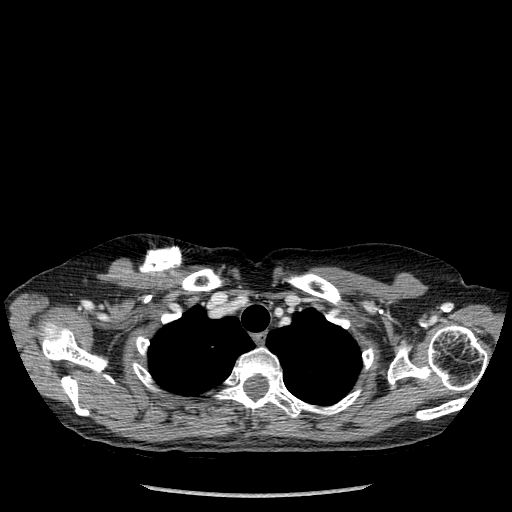

Thorax; Computed tomography

12 bone regions are located at 135,335,149,355; 362,348,373,369; 161,309,181,323; 387,324,487,390; 416,398,466,420; 132,362,157,390; 181,269,222,292; 286,273,341,305; 215,347,360,417; 59,376,89,415; 39,319,114,383; 325,310,349,328. 2 lung regions appear at 148,305,269,395; 266,308,361,405.